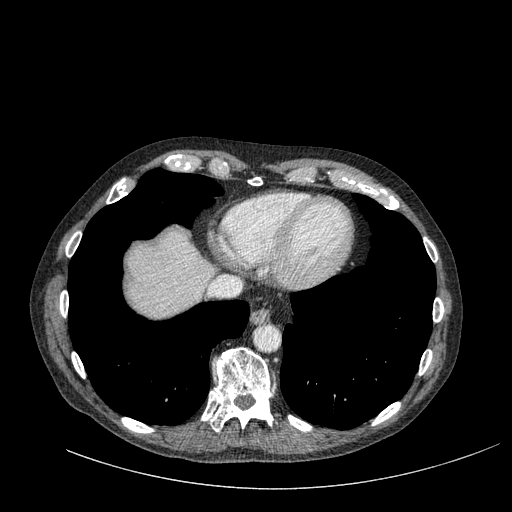 512x512 px | CT image
Liver: bounding box (127,231,210,318).